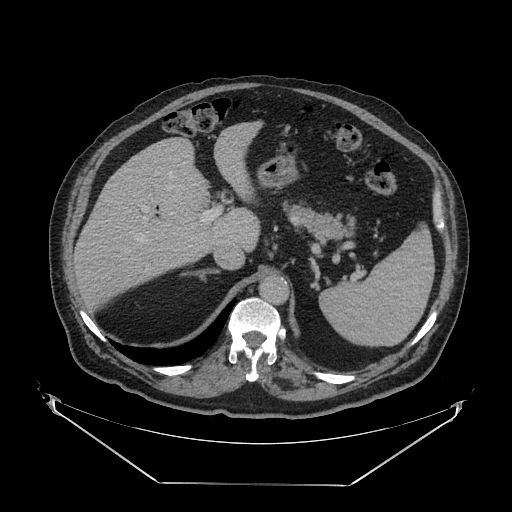 CT image. {
  "pancreas": [
    "x1=292 y1=205 x2=354 y2=237"
  ]
}